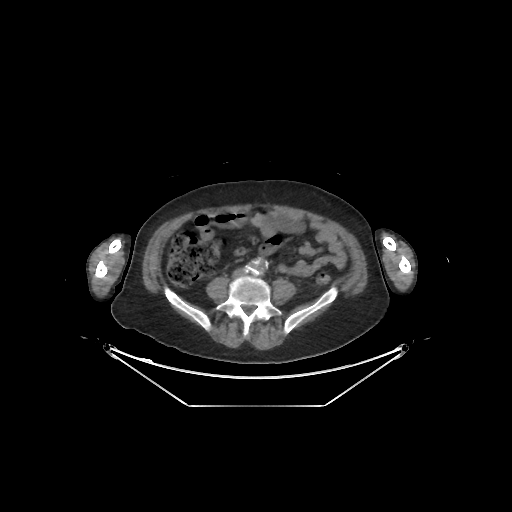
512x512. CT slice.
bone: box(219, 268, 276, 335); box(95, 239, 121, 278); box(284, 287, 337, 333); box(165, 288, 210, 329); box(399, 255, 410, 274); box(383, 236, 395, 250)